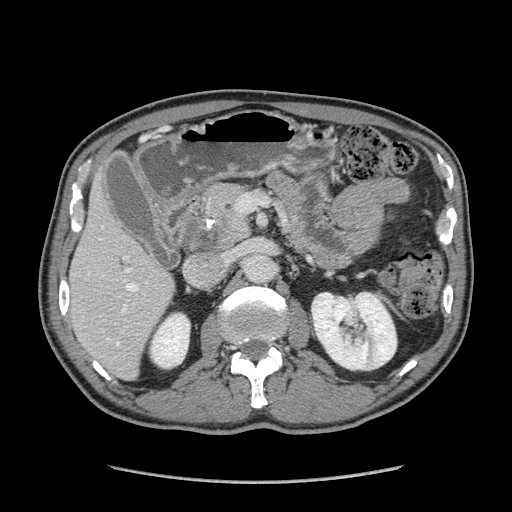 CT slice

The pancreatic tumor is located at 183 211 222 249. The pancreas is bounded by 174 182 253 252.